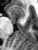 MRI slice; Hippocampus; Image size 38x50

<segmentation>
  <anterior_hippocampus>bbox(7, 5, 24, 19)</anterior_hippocampus>
</segmentation>